CT image | 512x512 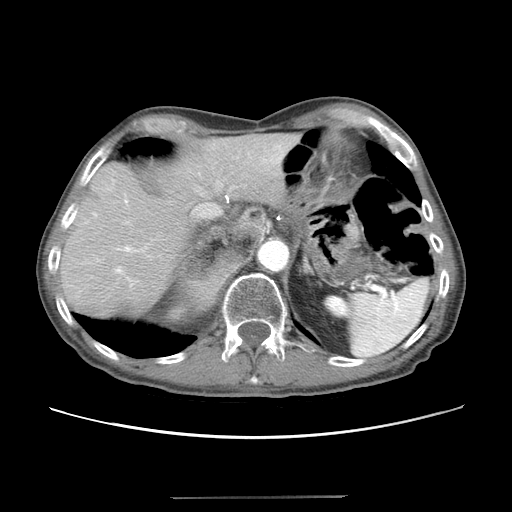 Colon tumor: bounding box 304:238:332:274, 329:221:359:265.